FLAIR MR image.
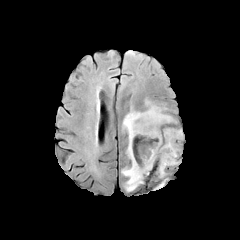
T1-weighted MR.
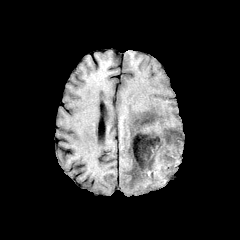
Post-contrast T1-weighted MR.
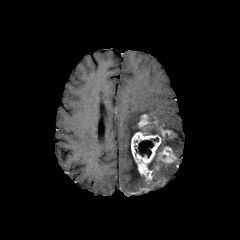
T2-weighted MR image.
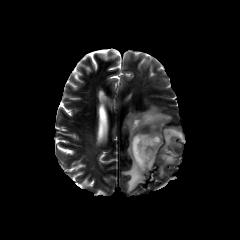
Brain, 240x240 px
2 non-enhancing tumor core regions are located at rect(137, 114, 177, 143); rect(134, 137, 158, 158). 3 edema regions appear at rect(159, 159, 177, 176); rect(121, 106, 172, 192); rect(161, 128, 182, 156). 3 enhancing tumor regions are located at rect(138, 114, 149, 126); rect(161, 147, 173, 162); rect(131, 132, 161, 177).